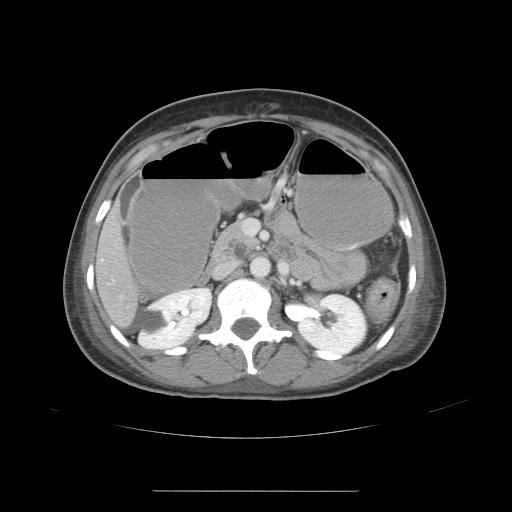
CT image
<segmentation>
  <colon_tumor>left=368, top=281, right=395, bottom=319</colon_tumor>
</segmentation>